CT slice. 512x512 px.

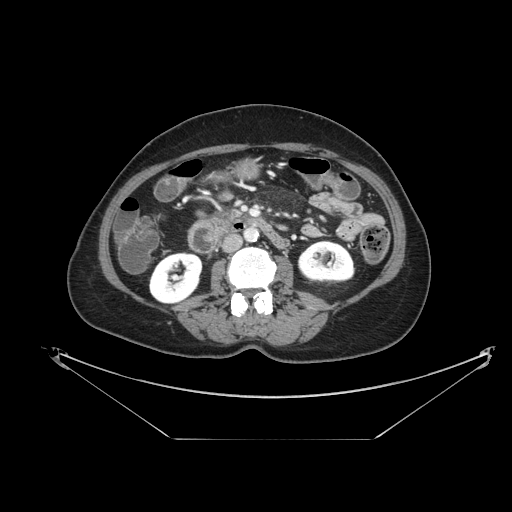 <segmentation>
  <pancreas>{"x1": 217, "y1": 211, "x2": 240, "y2": 221}</pancreas>
</segmentation>